Abdomen | CT scan slice | Image width 416 mm | 512x512 px

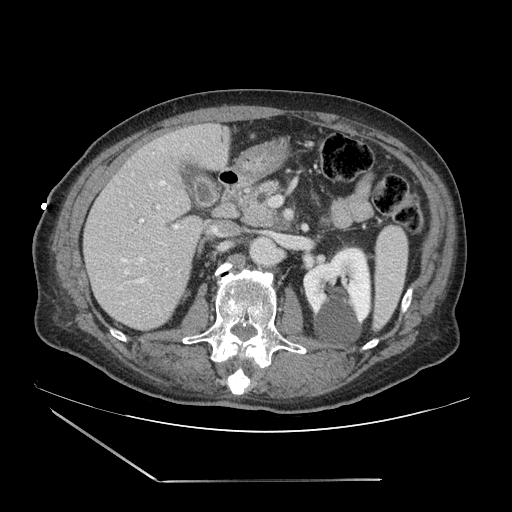 Pancreas at (left=245, top=181, right=279, bottom=227).